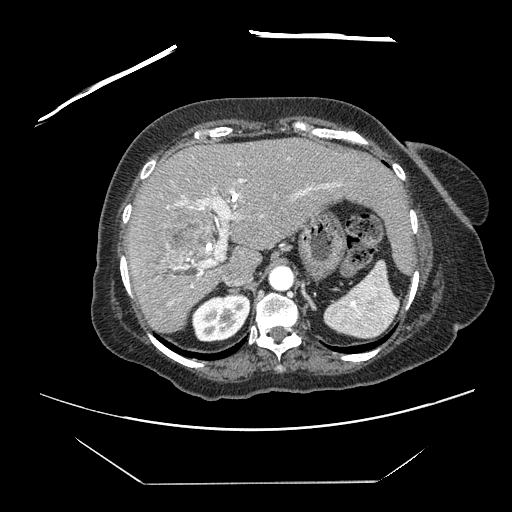

CT slice. Liver.
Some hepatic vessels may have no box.
7 hepatic vessel regions are located at left=177, top=266, right=187, bottom=268; left=314, top=183, right=340, bottom=188; left=175, top=187, right=238, bottom=267; left=239, top=179, right=242, bottom=181; left=166, top=205, right=169, bottom=208; left=294, top=187, right=312, bottom=197; left=200, top=271, right=202, bottom=274. The liver tumor is bounded by left=167, top=212, right=209, bottom=263.